CT slice | Slice 94 of 271
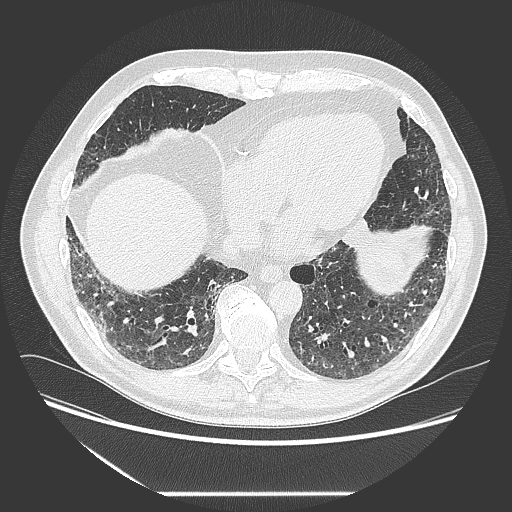

lung_tumor:
  - (342,217,370,251)